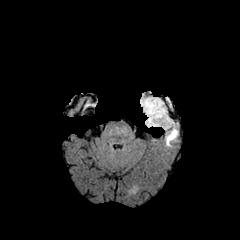
FLAIR magnetic resonance.
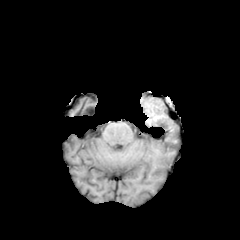
T1-weighted MR image.
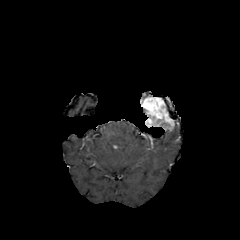
Post-contrast T1-weighted magnetic resonance.
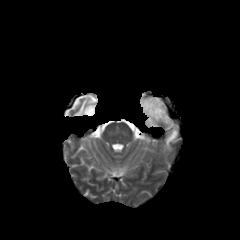
T2-weighted magnetic resonance.
240x240 px.
edema:
  - left=165, top=127, right=177, bottom=146
enhancing_tumor:
  - left=140, top=97, right=174, bottom=129